CT scan slice
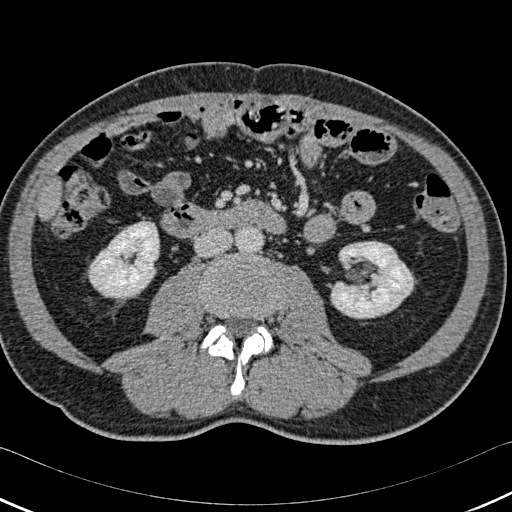

- liver: (left=39, top=193, right=60, bottom=220)
- bone: (left=201, top=325, right=233, bottom=359), (left=231, top=326, right=272, bottom=395), (left=203, top=261, right=277, bottom=314)
- kidney: (left=331, top=242, right=412, bottom=317), (left=89, top=222, right=158, bottom=297)